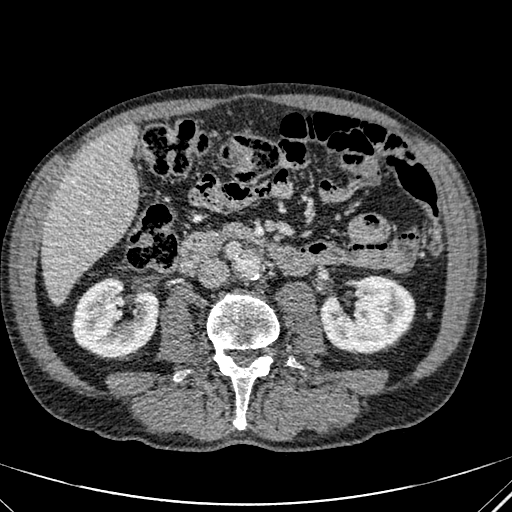 CT scan slice. Image size 512x512. kidney:
  - box(74, 279, 157, 356)
  - box(321, 277, 413, 351)
liver:
  - box(41, 124, 137, 302)